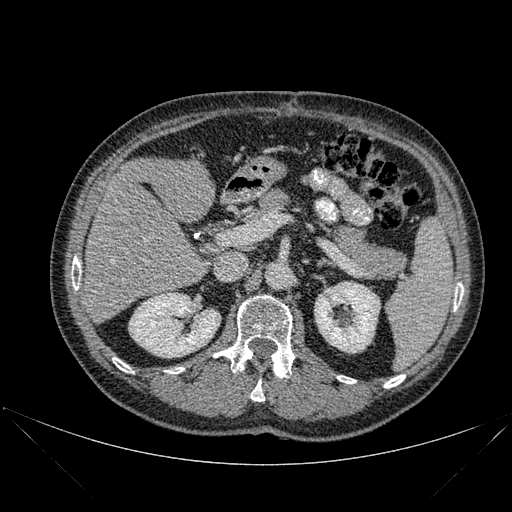

512x512 | CT image
Bone = rect(165, 367, 184, 373); rect(213, 295, 294, 377); rect(384, 375, 405, 387); rect(337, 376, 356, 383); rect(112, 357, 133, 373); rect(454, 286, 463, 311); rect(250, 379, 264, 401); rect(72, 256, 79, 290).
Kidney = rect(129, 293, 220, 357); rect(314, 282, 380, 352).
Liver = rect(84, 157, 215, 322).